512x512 px | CT image

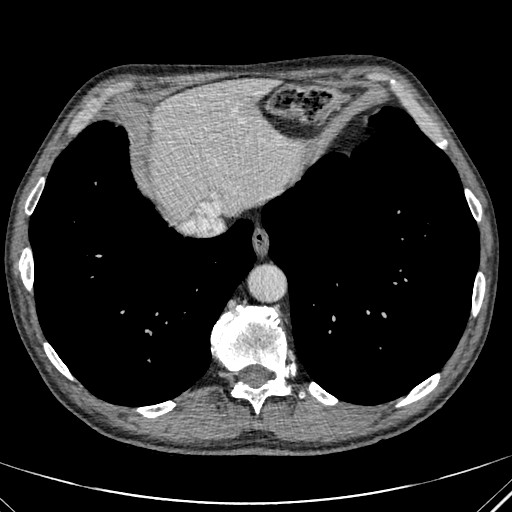

{
  "liver": [
    "x1=152, y1=79, x2=289, y2=216"
  ]
}